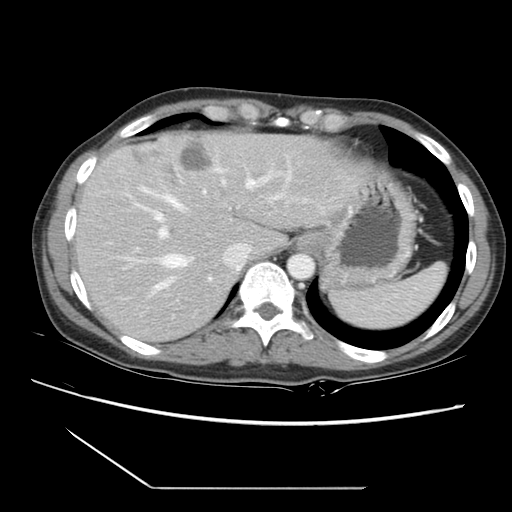

Computed tomography. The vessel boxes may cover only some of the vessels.
The largest 15 hepatic vessel regions (of 17) appear at 223:244:250:269, 246:156:291:189, 151:277:174:295, 140:187:186:211, 159:227:167:238, 213:151:225:185, 160:255:192:267, 118:256:144:268, 203:191:206:194, 135:249:139:252, 243:166:246:169, 268:192:285:201, 123:191:132:198, 133:201:164:221, 209:276:211:280. 2 liver tumor regions appear at 132:148:175:175, 180:139:211:172.